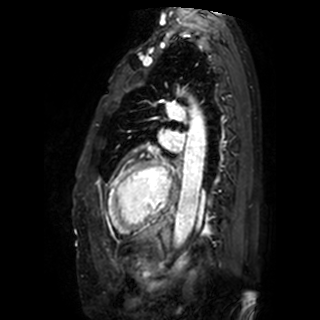

Cardiac. MR image.

left atrium: (161,131,182,149)